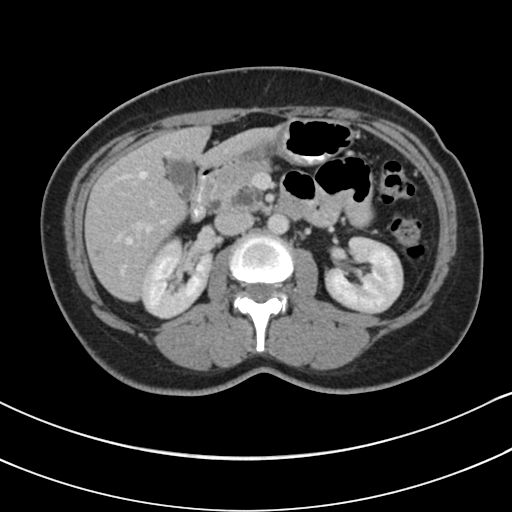 512x512 px; CT slice
The pancreatic tumor is located at 231,185,259,206. The pancreas is located at 201,160,271,215.